Slice 72/100; MRI

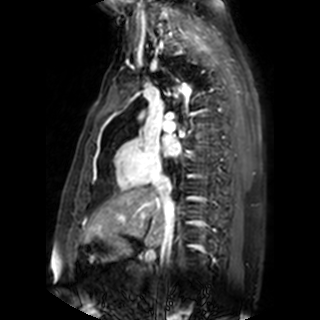
{"left_atrium": ["rect(162, 134, 179, 154)"]}